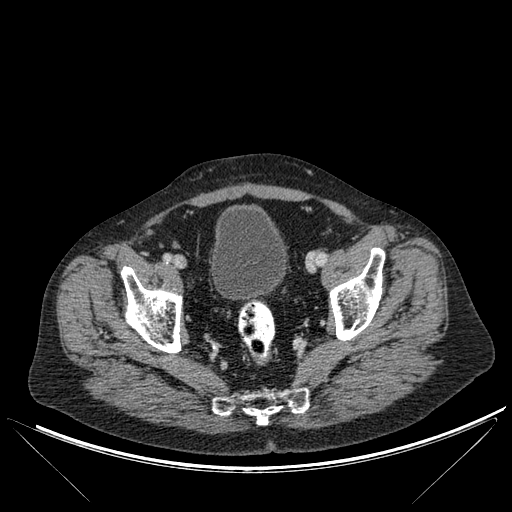
512x512 px. CT slice.

Bone = bbox=[212, 388, 309, 424]; bbox=[330, 247, 384, 340]; bbox=[121, 267, 181, 352].
Urinary bladder = bbox=[211, 205, 287, 301].